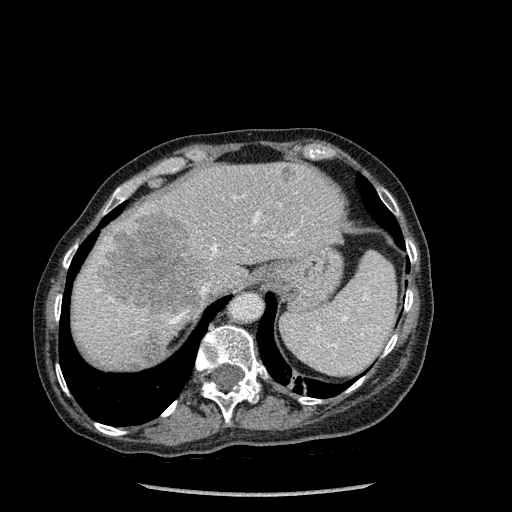 CT image.

Lung at 59 206 226 426, 356 175 403 247, 257 293 350 397.
Focal liver lesion at 130 327 162 363, 96 211 207 315, 281 167 295 182.
Bone at 56 364 68 394, 298 397 321 404, 406 239 416 262, 161 401 177 416, 404 289 413 311, 63 244 77 268, 346 377 364 392, 195 325 267 423, 103 187 126 214, 383 334 397 355, 379 192 398 215, 94 423 125 435, 54 294 61 321.
Liver at 71 162 344 371.